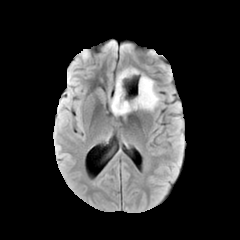
FLAIR MR.
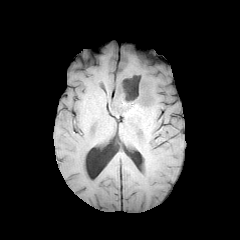
T1-weighted MR.
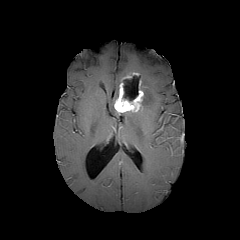
Same slice, post-contrast T1-weighted MRI.
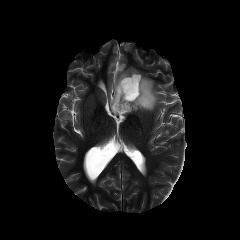
T2-weighted magnetic resonance.
Brain
{
  "edema": [
    "[x1=116, y1=68, x2=161, y2=110]"
  ],
  "non-enhancing_tumor_core": [
    "[x1=116, y1=81, x2=149, y2=115]",
    "[x1=110, y1=80, x2=119, y2=112]",
    "[x1=120, y1=70, x2=134, y2=79]",
    "[x1=122, y1=80, x2=139, y2=101]"
  ],
  "enhancing_tumor": [
    "[x1=113, y1=75, x2=144, y2=114]"
  ]
}